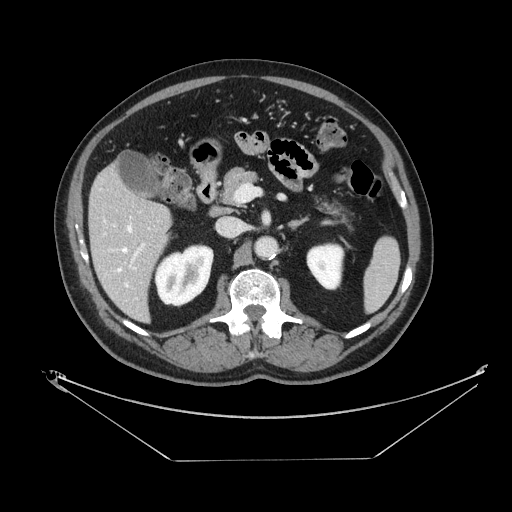
Computed tomography

pancreas:
  - 223, 167, 257, 204